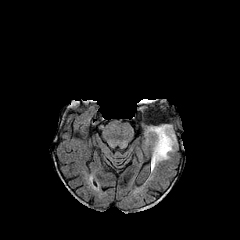
FLAIR MR image.
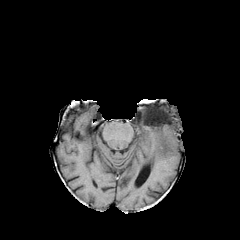
T1-weighted magnetic resonance.
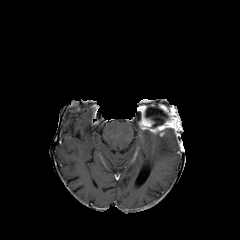
Post-contrast T1-weighted MR.
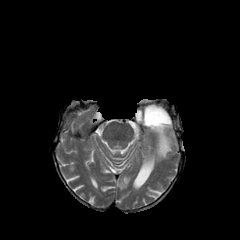
T2-weighted magnetic resonance.
240x240
The enhancing tumor appears at (left=142, top=117, right=173, bottom=135). The edema appears at (left=146, top=130, right=177, bottom=172). The non-enhancing tumor core is at (left=139, top=102, right=179, bottom=135).